Slice 71/155, Head
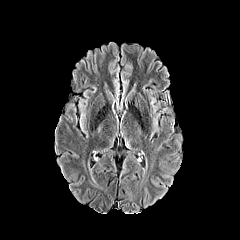
FLAIR magnetic resonance.
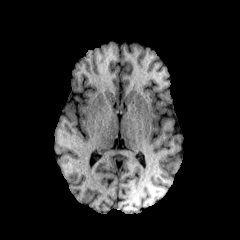
Same slice, T1-weighted MR.
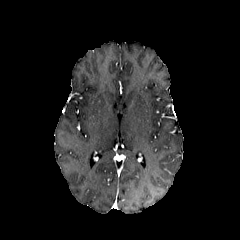
Post-contrast T1-weighted MR image of the same slice.
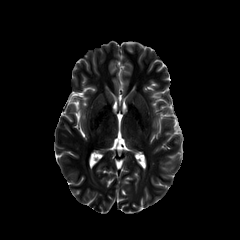
Same slice, T2-weighted MR image.
The edema is located at box=[152, 114, 159, 132].